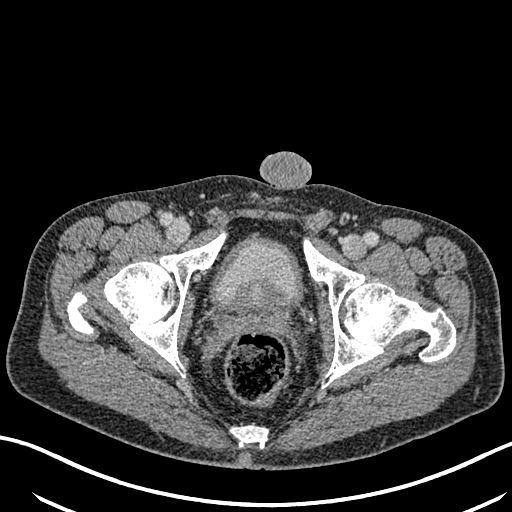
Computed tomography

The urinary bladder is at box=[214, 238, 299, 305].